CT image 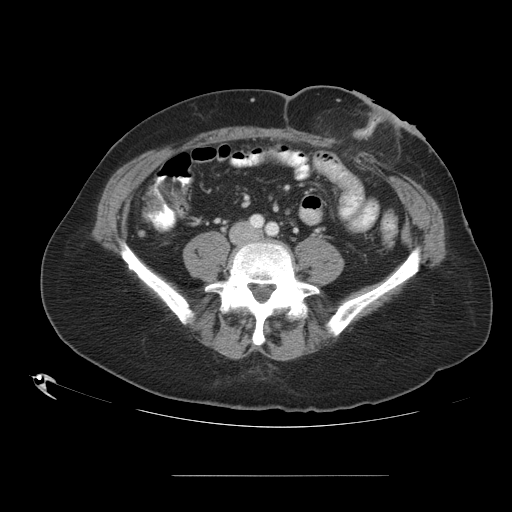
{
  "colon_tumor": [
    "(x1=146, y1=192, x2=163, y2=214)"
  ]
}